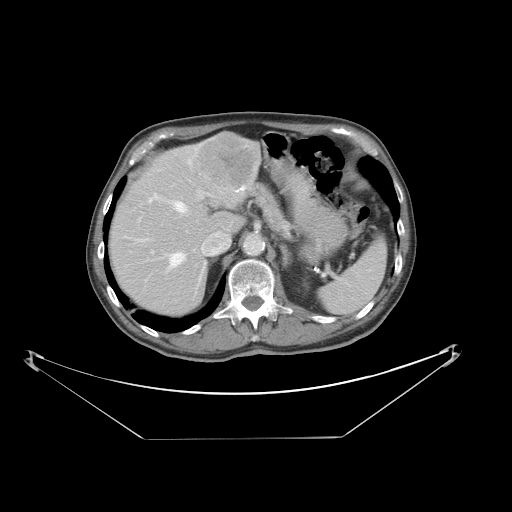
Liver, CT
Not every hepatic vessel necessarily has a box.
hepatic vessel: <box>200,229,224,251</box>, <box>174,202,186,212</box>, <box>168,252,185,269</box>, <box>203,265,204,268</box>, <box>186,178,194,185</box>, <box>187,159,191,165</box>, <box>151,251,153,253</box>, <box>138,218,140,221</box>, <box>196,206,200,207</box>, <box>183,227,188,232</box>, <box>149,193,158,201</box>, <box>196,189,212,199</box>, <box>199,276,200,280</box>, <box>139,240,142,240</box>, <box>240,188,244,190</box> | liver tumor: <box>192,133,258,191</box>